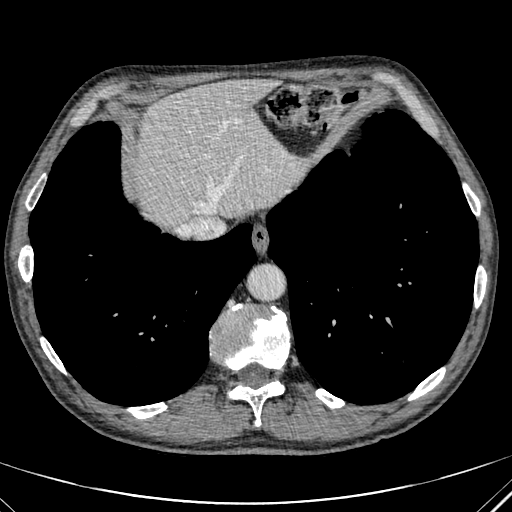 CT. 512x512 px. Liver: bounding box x1=136 y1=79 x2=299 y2=227.